Slice 38 of 50. CT.
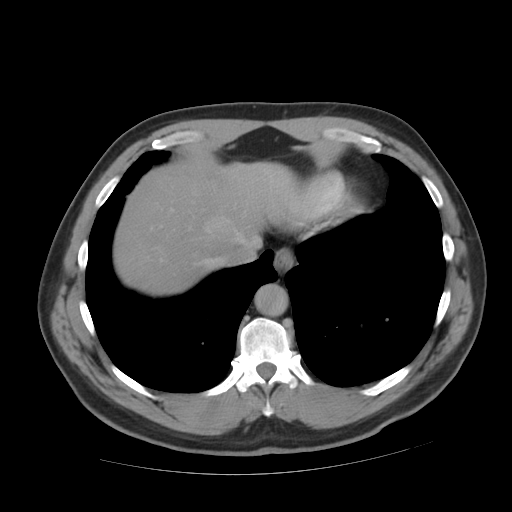
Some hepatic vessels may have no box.
2 hepatic vessel regions are located at x1=204 y1=259 x2=221 y2=264, x1=160 y1=259 x2=162 y2=261.